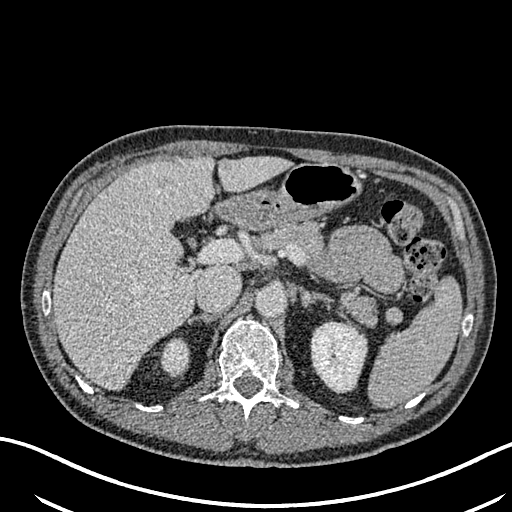
512x512. CT slice.

hepatic lesion: bbox(157, 176, 173, 188) | liver: bbox(55, 158, 212, 388); bbox(219, 156, 293, 192) | kidney: bbox(163, 341, 187, 371); bbox(312, 322, 366, 391)